Field of view 352 mm wide, 2.50 mm slice spacing; CT image; Slice index 62

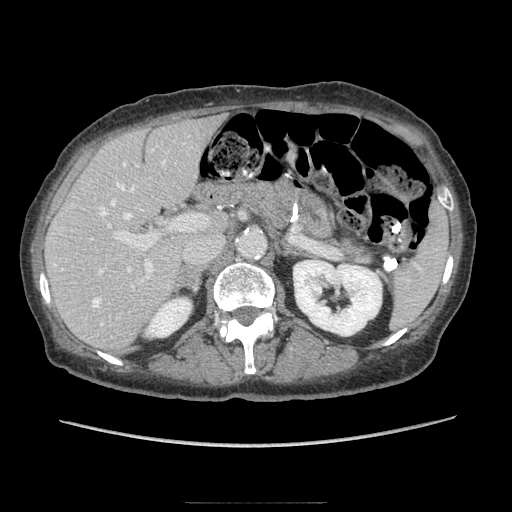
pancreas: [343, 239, 375, 263]